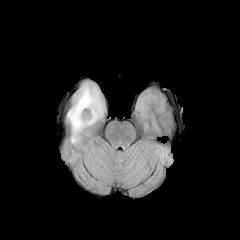
FLAIR magnetic resonance.
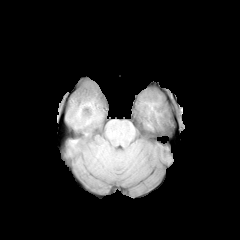
T1-weighted MR image.
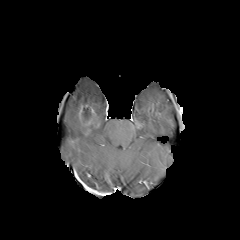
Same slice, post-contrast T1-weighted MRI.
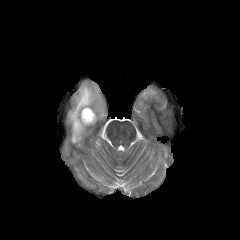
Same slice, T2-weighted MR image.
Brain
Non-enhancing tumor core: <bbox>80, 105, 96, 125</bbox>.
Edema: <bbox>67, 82, 105, 144</bbox>.